Slice index 14. Field of view 33 mm wide, 1.00 mm slice spacing. MRI slice.

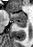
<segmentation>
  <posterior_hippocampus>{"x1": 15, "y1": 23, "x2": 26, "y2": 27}</posterior_hippocampus>
  <anterior_hippocampus>{"x1": 8, "y1": 12, "x2": 26, "y2": 22}</anterior_hippocampus>
</segmentation>